240x240, Field of view 240 mm wide, 1.00 mm slice spacing, Brain
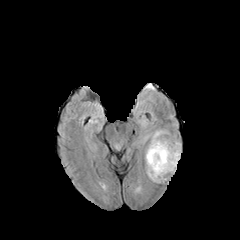
FLAIR magnetic resonance.
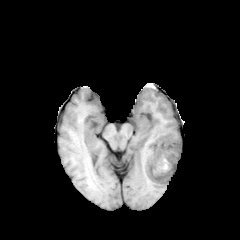
T1-weighted MR of the same slice.
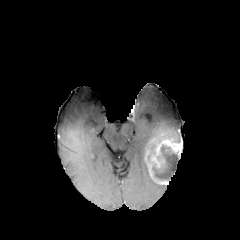
Post-contrast T1-weighted magnetic resonance.
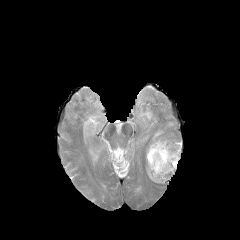
T2-weighted MR image.
edema:
  - 141 118 153 128
  - 138 128 170 180
enhancing_tumor:
  - 156 139 182 155
non-enhancing_tumor_core:
  - 146 140 180 185